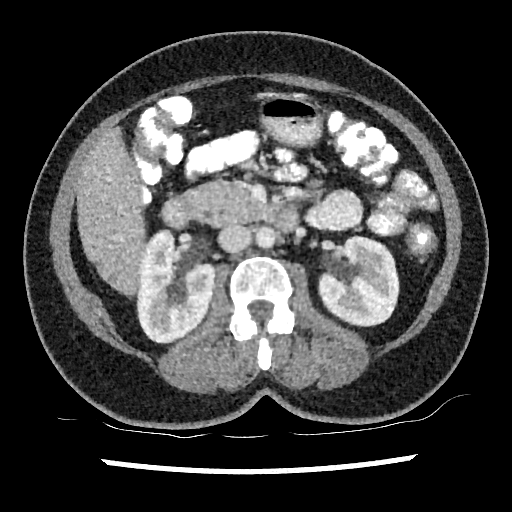 CT | 512x512 | Abdomen
liver:
  - left=77, top=128, right=145, bottom=292
kidney:
  - left=319, top=237, right=398, bottom=325
  - left=138, top=232, right=214, bottom=342